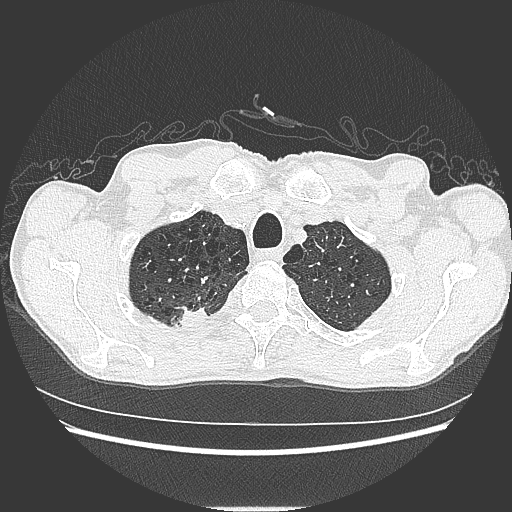

CT slice
lung tumor: box=[168, 306, 209, 328]